512x512 px, Slice index 175, CT image 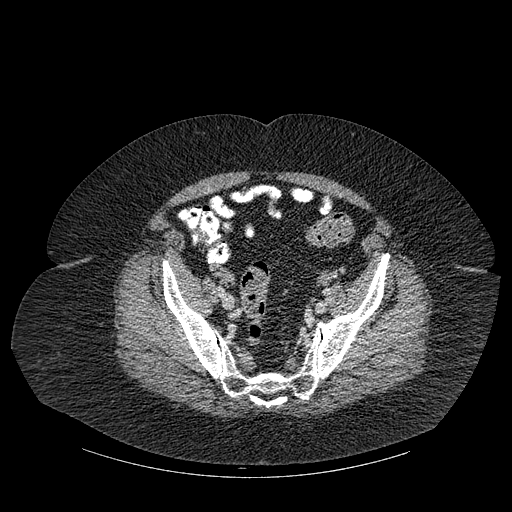
2 bone regions are bounded by [x1=221, y1=248, x2=228, y2=260], [x1=163, y1=253, x2=389, y2=407].